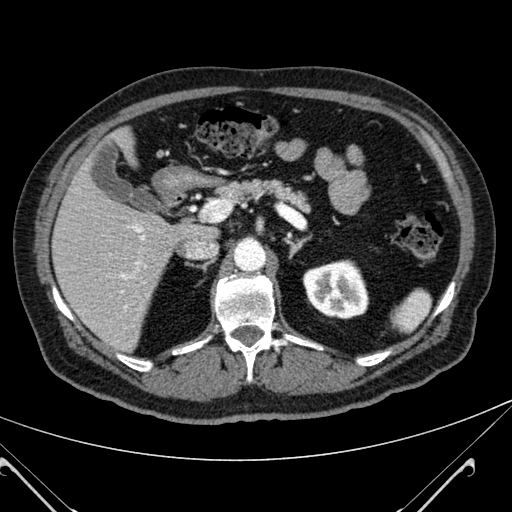 Computed tomography. 512x512 px. Segmented structures:
* liver: [49,157,214,352], [118,131,133,145]
* kidney: [304,262,367,317]